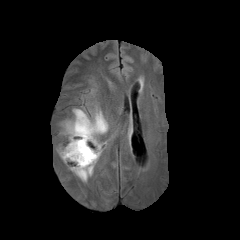
FLAIR magnetic resonance.
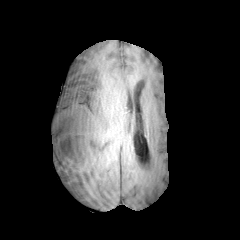
T1-weighted MRI of the same slice.
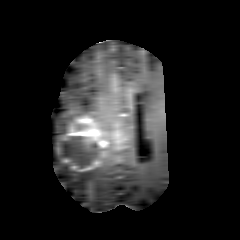
Same slice, post-contrast T1-weighted magnetic resonance.
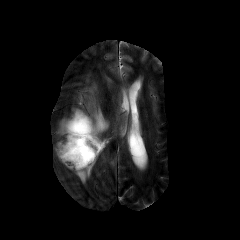
T2-weighted MR.
Brain, 240x240 px
enhancing tumor: (left=67, top=117, right=105, bottom=148) | non-enhancing tumor core: (left=58, top=134, right=104, bottom=171), (left=68, top=120, right=83, bottom=132) | edema: (left=73, top=171, right=92, bottom=181), (left=60, top=108, right=108, bottom=135)